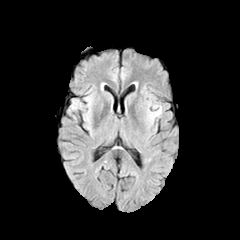
FLAIR MR image.
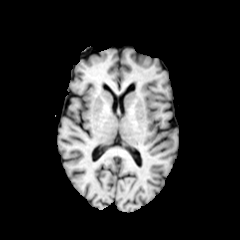
Same slice, T1-weighted MR.
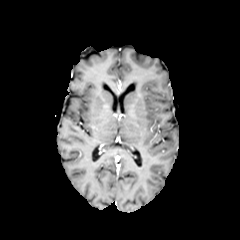
Post-contrast T1-weighted MRI.
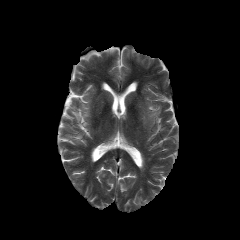
T2-weighted MRI.
Head
Edema — box(144, 99, 161, 120).